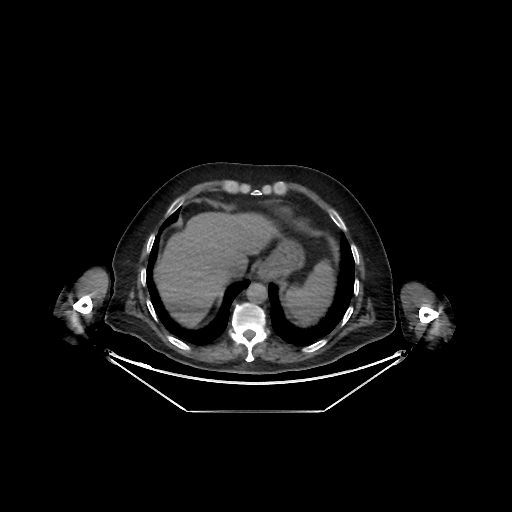

Abdomen | Computed tomography
The liver appears at 154 212 274 326.